512x512 | CT | Slice 51/88 | Field of view 360x360 mm
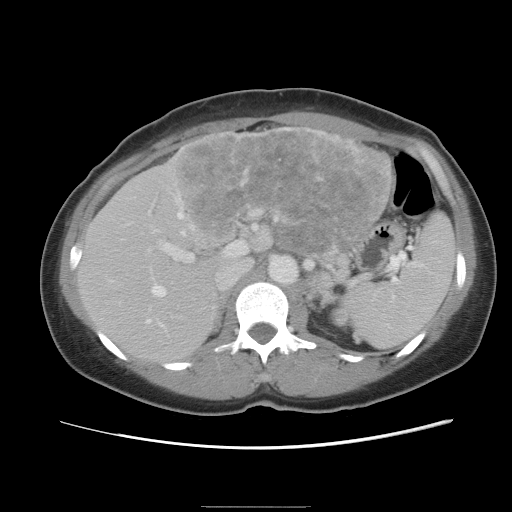

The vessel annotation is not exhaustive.
Liver tumor — left=176, top=129, right=390, bottom=253.
Hepatic vessel — left=178, top=212, right=182, bottom=216; left=160, top=323, right=163, bottom=326; left=190, top=225, right=192, bottom=227; left=146, top=319, right=148, bottom=321; left=252, top=223, right=256, bottom=228; left=181, top=231, right=184, bottom=234; left=151, top=286, right=165, bottom=295; left=147, top=249, right=149, bottom=250; left=174, top=195, right=179, bottom=199; left=211, top=238, right=253, bottom=291; left=162, top=242, right=192, bottom=261.